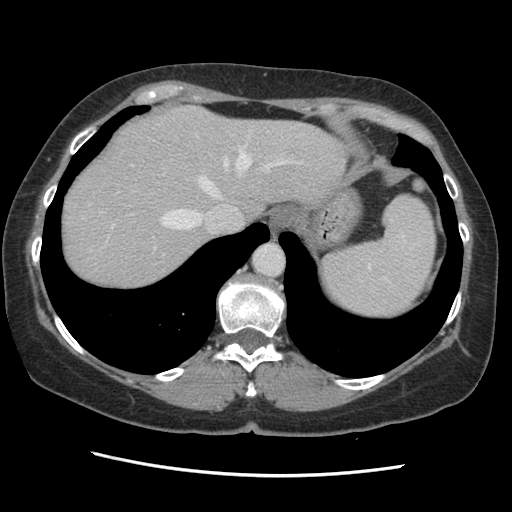 512x512 px; CT

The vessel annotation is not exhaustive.
{"hepatic_vessel": ["161, 209, 201, 228", "224, 158, 228, 166", "154, 245, 155, 249", "198, 177, 219, 197", "264, 158, 298, 171", "236, 144, 250, 175", "207, 212, 209, 213", "112, 223, 113, 227"]}